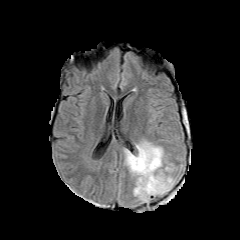
FLAIR magnetic resonance.
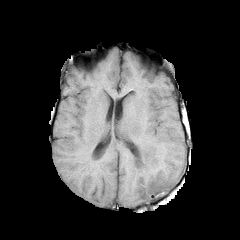
T1-weighted MR of the same slice.
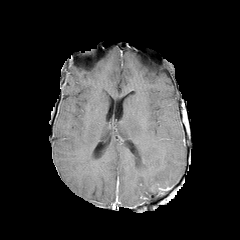
Same slice, post-contrast T1-weighted magnetic resonance.
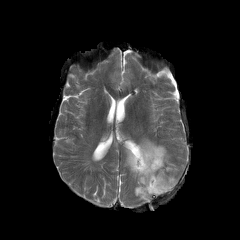
T2-weighted MR image.
Head.
Edema: 124, 139, 177, 202.
Enhancing tumor: 158, 184, 171, 191.
Non-enhancing tumor core: 151, 184, 163, 193.